Image size 512x512, CT 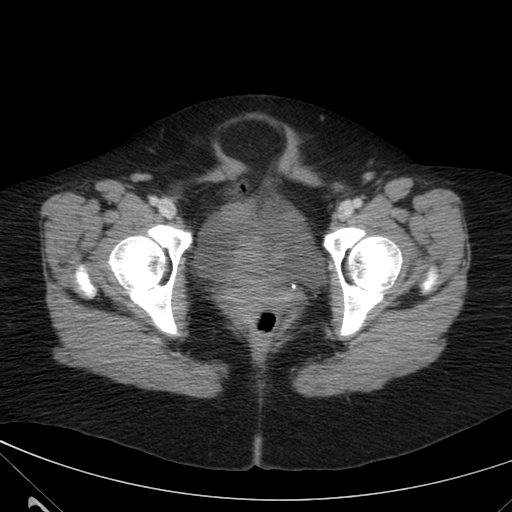 - urinary bladder: box(195, 193, 309, 275)